Slice 278/466, CT, Liver

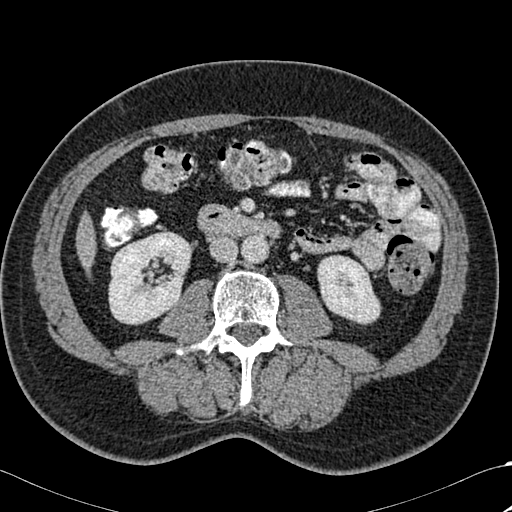 Kidney: bounding box <bbox>109, 232, 190, 323</bbox>, <bbox>318, 256, 379, 322</bbox>.
Liver: bounding box <bbox>77, 222, 94, 257</bbox>.
Bone: bounding box <bbox>193, 271, 290, 405</bbox>.